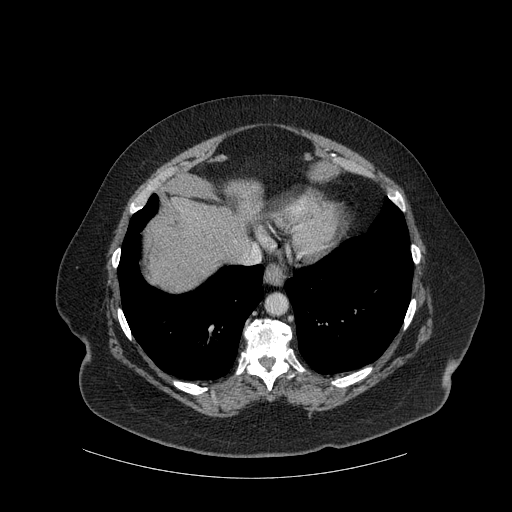 Computed tomography. {
  "lung": [
    "box(285, 197, 413, 373)",
    "box(118, 194, 263, 379)"
  ],
  "bone": [
    "box(174, 382, 206, 394)",
    "box(404, 299, 415, 328)",
    "box(332, 368, 371, 387)",
    "box(236, 319, 304, 390)",
    "box(412, 245, 420, 263)",
    "box(118, 309, 130, 339)",
    "box(390, 192, 404, 210)",
    "box(112, 248, 120, 267)"
  ],
  "liver": [
    "box(143, 180, 262, 292)"
  ]
}